240x240 px
FLAIR MR.
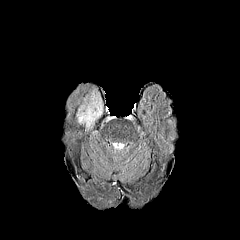
T1-weighted magnetic resonance.
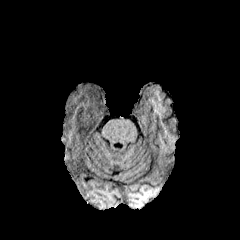
Post-contrast T1-weighted MRI.
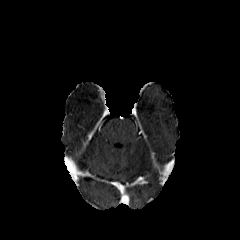
T2-weighted MR image.
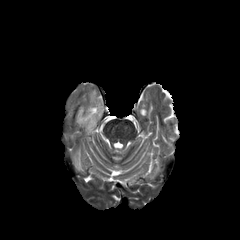
edema: [77,112,84,124], [85,109,99,129]